Slice 91 of 148; CT scan slice; Image width 500 mm
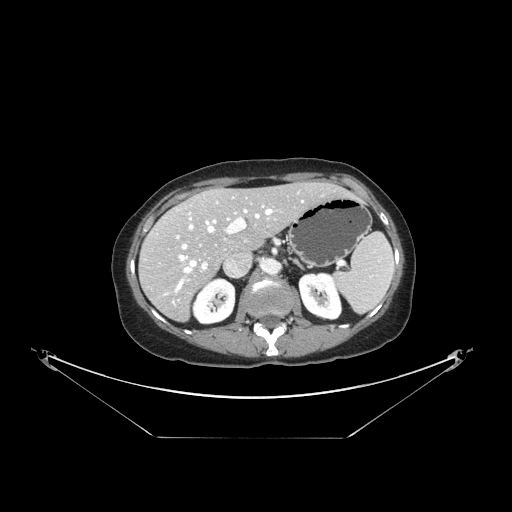

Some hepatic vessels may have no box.
<segmentation>
  <hepatic_vessel>{"x1": 256, "y1": 215, "x2": 258, "y2": 217}, {"x1": 208, "y1": 226, "x2": 212, "y2": 231}, {"x1": 267, "y1": 210, "x2": 270, "y2": 213}, {"x1": 202, "y1": 264, "x2": 205, "y2": 268}, {"x1": 182, "y1": 245, "x2": 185, "y2": 248}, {"x1": 190, "y1": 226, "x2": 191, "y2": 228}, {"x1": 227, "y1": 219, "x2": 245, "y2": 232}</hepatic_vessel>
</segmentation>